512x512, CT slice

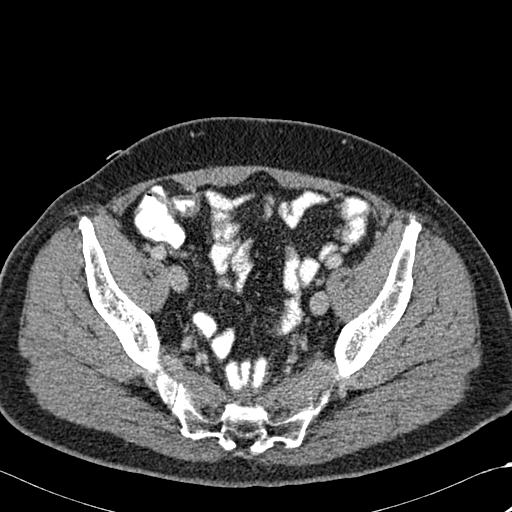 {
  "bone": [
    "box=[79, 217, 327, 453]",
    "box=[335, 218, 420, 379]"
  ]
}